FLAIR MRI.
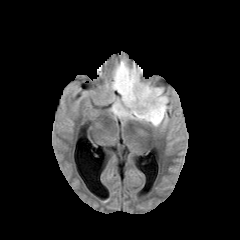
T1-weighted magnetic resonance.
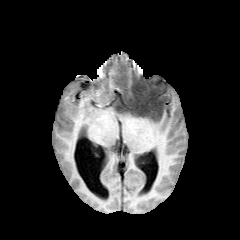
Post-contrast T1-weighted MRI.
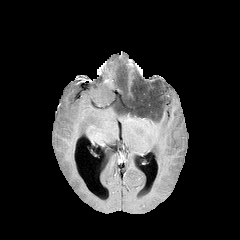
T2-weighted MR image.
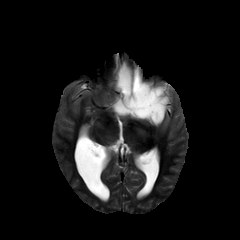
non-enhancing tumor core: x1=114 y1=66 x2=166 y2=122 | edema: x1=110 y1=58 x2=170 y2=128, x1=146 y1=78 x2=159 y2=84